FLAIR MRI.
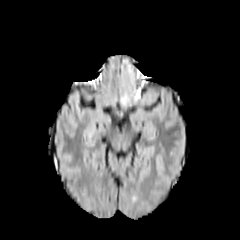
T1-weighted MRI.
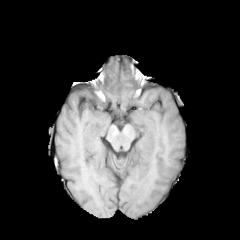
Post-contrast T1-weighted MRI.
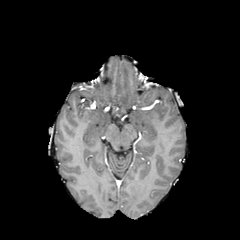
T2-weighted magnetic resonance.
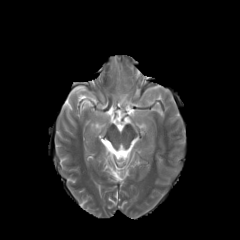
Head
Edema: (x1=123, y1=93, x2=130, y2=104).